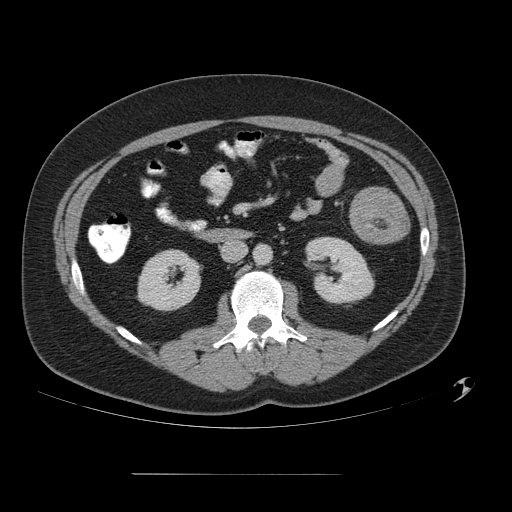 512x512 | CT slice

Colon tumor at [x1=350, y1=187, x2=409, y2=243].